Brain, Slice 517/552, 512x512, CT
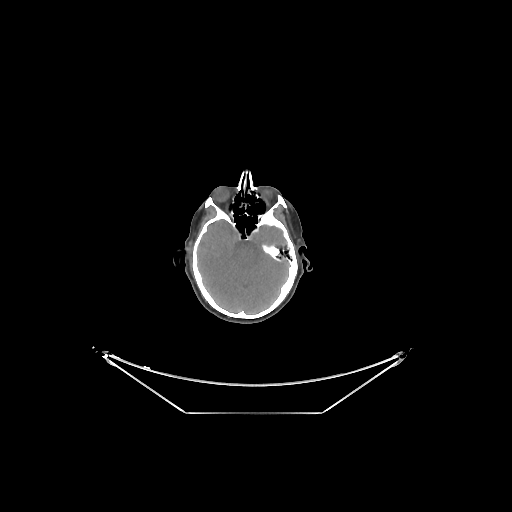
The brain is at [197,220,289,314].